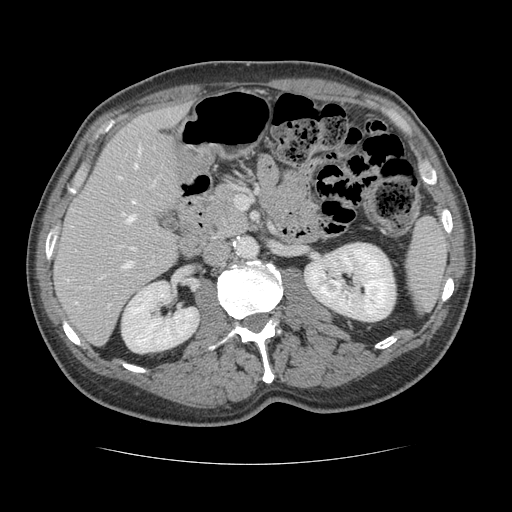
Abdomen | Image size 512x512 | CT image
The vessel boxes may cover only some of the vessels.
<segmentation>
  <hepatic_vessel>(left=134, top=163, right=137, bottom=167), (left=130, top=247, right=134, bottom=249), (left=152, top=180, right=155, bottom=186), (left=101, top=275, right=103, bottom=277), (left=75, top=301, right=77, bottom=303), (left=123, top=261, right=132, bottom=267), (left=138, top=146, right=141, bottom=154), (left=122, top=213, right=124, bottom=214), (left=107, top=305, right=109, bottom=308), (left=127, top=215, right=134, bottom=221), (left=131, top=200, right=135, bottom=202), (left=118, top=176, right=120, bottom=178)</hepatic_vessel>
</segmentation>